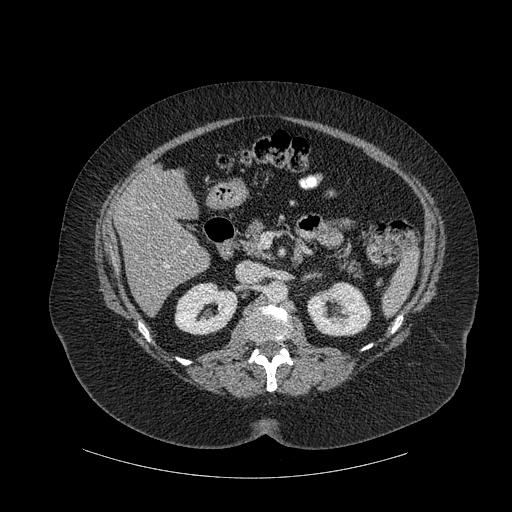
CT slice. 512x512 px.
- kidney: (175, 283, 236, 334), (308, 283, 369, 335)
- bone: (139, 322, 149, 341), (391, 316, 402, 332), (249, 348, 292, 391), (248, 305, 290, 340), (176, 357, 190, 364)
- liver: (114, 163, 209, 309)